Abdomen. CT slice.

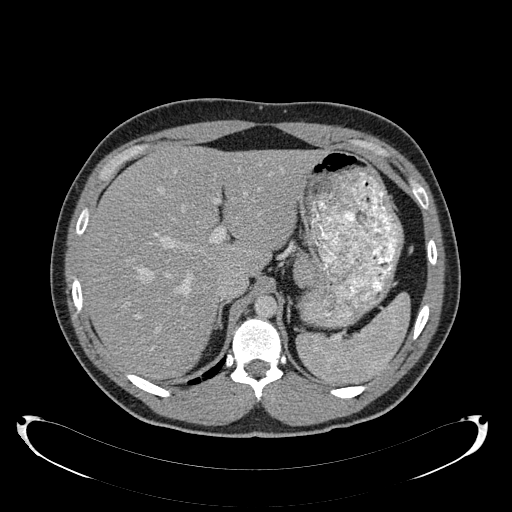
Liver at [82,145,326,379].